CT scan slice, Image width 434 mm, 512x512 px 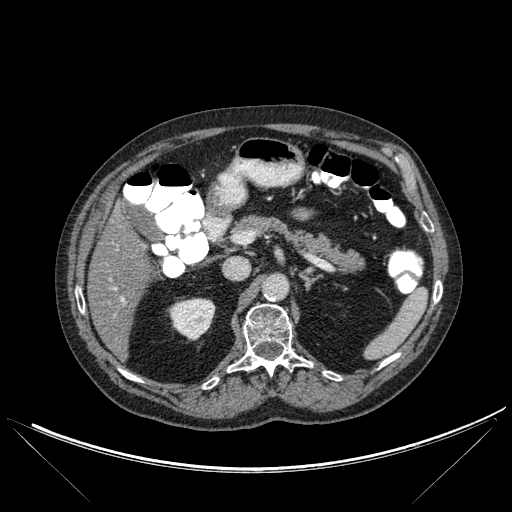 7 bone regions appear at l=433, t=281, r=442, b=302; l=227, t=304, r=312, b=375; l=75, t=289, r=84, b=312; l=119, t=369, r=142, b=381; l=203, t=382, r=212, b=388; l=323, t=371, r=341, b=380; l=379, t=353, r=400, b=368. The liver is located at l=88, t=206, r=149, b=361. The kidney is located at l=170, t=299, r=214, b=339.